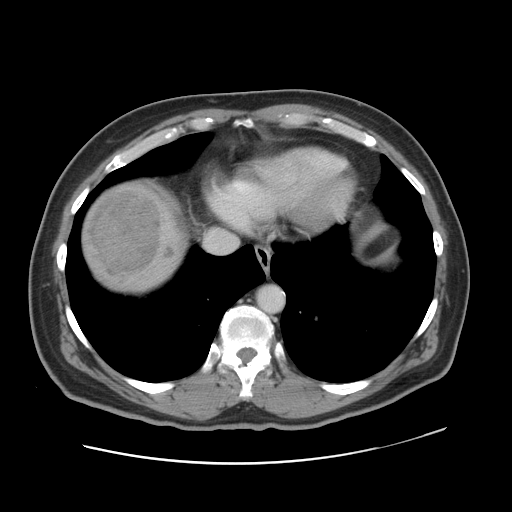

Computed tomography; Abdomen
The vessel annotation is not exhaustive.
{"hepatic_vessel": ["x1=207, y1=248, x2=224, y2=253"], "liver_tumor": ["x1=162, y1=247, x2=175, y2=259", "x1=87, y1=190, x2=162, y2=284"]}